CT. 512x512. Liver.
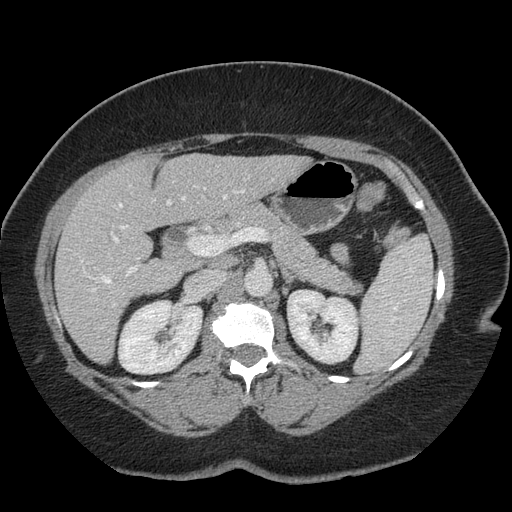 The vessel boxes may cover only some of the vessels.
hepatic vessel: rect(81, 259, 83, 262); rect(189, 236, 212, 255); rect(114, 237, 118, 242); rect(126, 267, 136, 275); rect(119, 204, 122, 207); rect(234, 190, 243, 193); rect(120, 225, 127, 229); rect(167, 201, 170, 204); rect(83, 266, 87, 275); rect(95, 276, 110, 283); rect(182, 197, 185, 199); rect(223, 195, 226, 198); rect(195, 186, 198, 187); rect(113, 304, 115, 307); rect(95, 268, 97, 269)